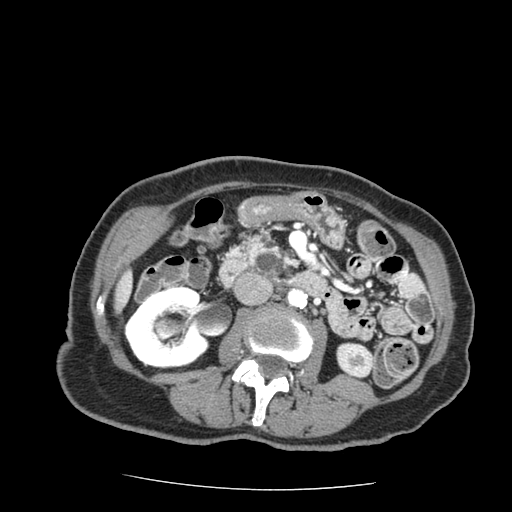
CT; Image size 512x512
- pancreatic tumor: <bbox>254, 251, 294, 277</bbox>
- pancreas: <bbox>245, 233, 302, 282</bbox>